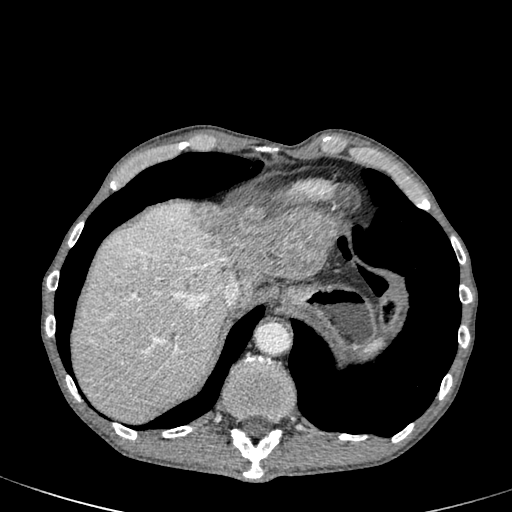 CT
liver:
  - box=[73, 202, 259, 422]
  - box=[303, 208, 338, 225]
focal_liver_lesion:
  - box=[190, 206, 338, 290]